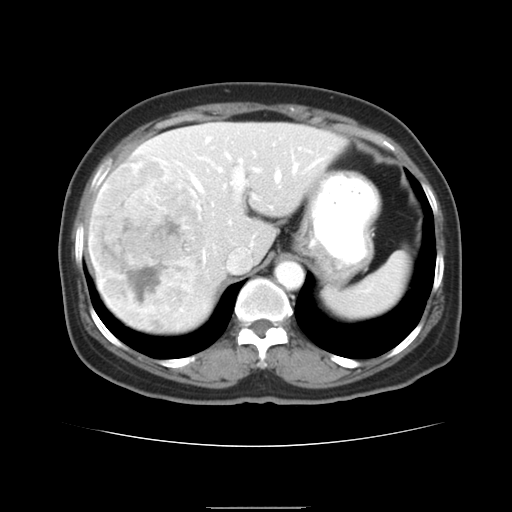 CT slice, Abdomen
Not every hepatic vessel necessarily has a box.
The liver tumor lies within bbox=[90, 156, 206, 331]. The top 15 hepatic vessel regions (of 17) appear at bbox=[217, 168, 221, 171]; bbox=[275, 171, 280, 180]; bbox=[298, 147, 299, 149]; bbox=[293, 164, 297, 172]; bbox=[227, 218, 231, 224]; bbox=[205, 137, 209, 141]; bbox=[191, 178, 200, 190]; bbox=[238, 159, 241, 164]; bbox=[252, 168, 259, 172]; bbox=[231, 169, 243, 187]; bbox=[272, 143, 273, 145]; bbox=[226, 154, 229, 158]; bbox=[308, 158, 321, 168]; bbox=[155, 159, 165, 166]; bbox=[178, 163, 181, 165].